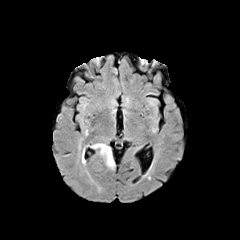
FLAIR MRI.
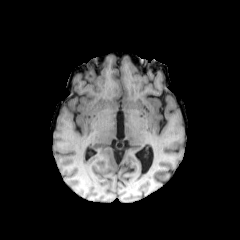
Same slice, T1-weighted MRI.
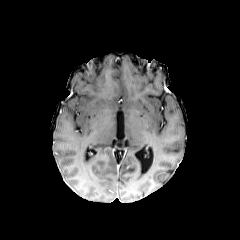
Same slice, post-contrast T1-weighted MR.
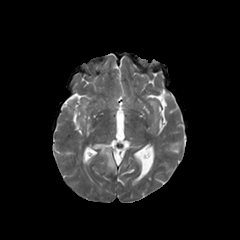
Same slice, T2-weighted MR image.
Head.
edema:
  - (90,143,115,169)